240x240 px | Slice 110 of 155 | Brain
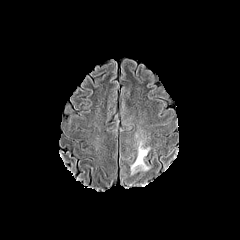
FLAIR magnetic resonance.
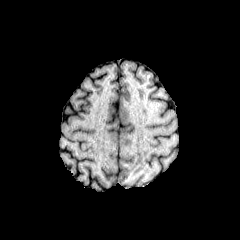
T1-weighted MR image of the same slice.
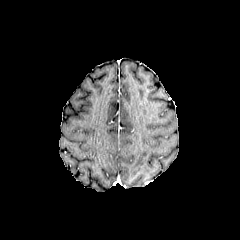
Post-contrast T1-weighted MR of the same slice.
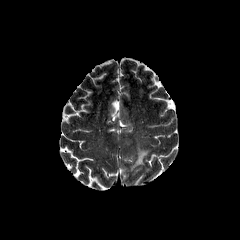
T2-weighted MR image.
Edema at 131,148,149,170.